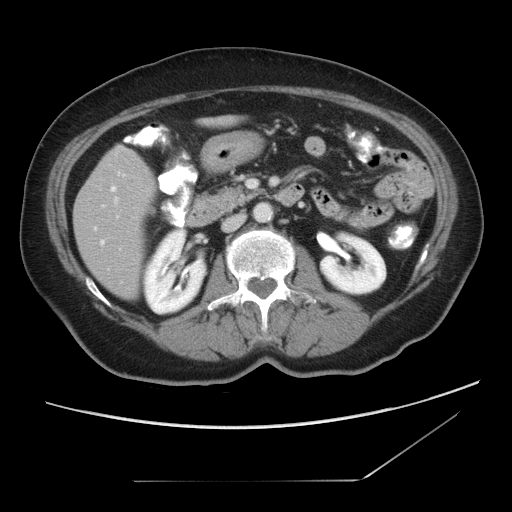
512x512, CT, Abdomen
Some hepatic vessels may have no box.
Hepatic vessel: x1=119 y1=173 x2=123 y2=176, x1=111 y1=187 x2=115 y2=191, x1=94 y1=228 x2=96 y2=230, x1=101 y1=241 x2=104 y2=244.